512x512; CT scan slice; Slice 36/47 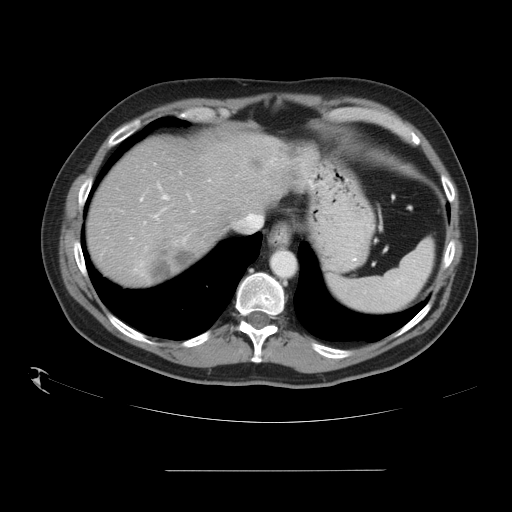
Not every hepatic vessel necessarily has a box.
hepatic vessel: left=140, top=198, right=142, bottom=200; left=154, top=214, right=158, bottom=218; left=131, top=237, right=132, bottom=239 | liver tumor: left=151, top=249, right=194, bottom=279; left=285, top=146, right=297, bottom=160